Field of view 437 mm wide, 4.00 mm slice spacing. Computed tomography. 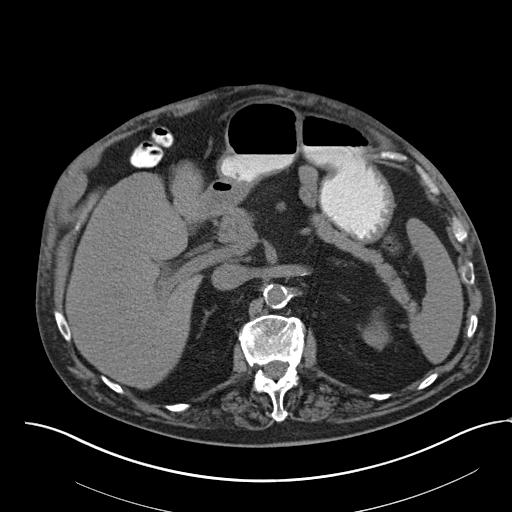

{"spleen": ["(left=409, top=222, right=462, bottom=360)"]}